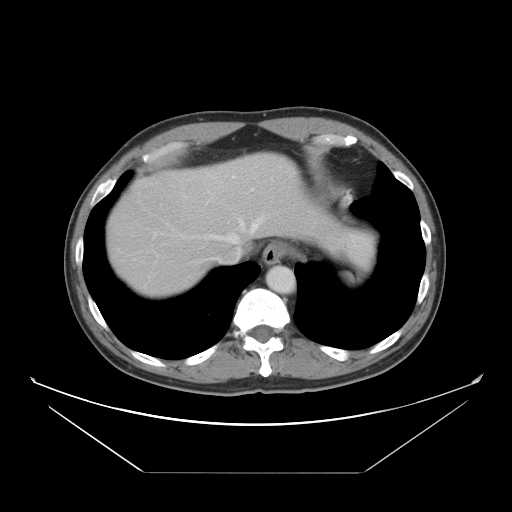
Liver; Image size 512x512; CT slice
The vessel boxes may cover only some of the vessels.
{"hepatic_vessel": ["<bbox>208, 191, 209, 192</bbox>", "<bbox>238, 217, 263, 234</bbox>", "<bbox>211, 257, 222, 261</bbox>", "<bbox>208, 233, 242, 260</bbox>", "<bbox>233, 175, 234, 177</bbox>"]}